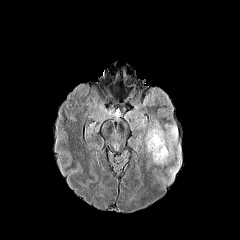
FLAIR MRI.
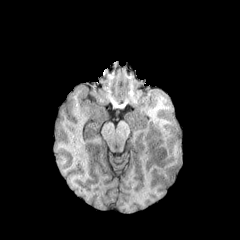
T1-weighted MR image of the same slice.
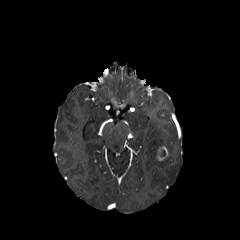
Post-contrast T1-weighted MRI of the same slice.
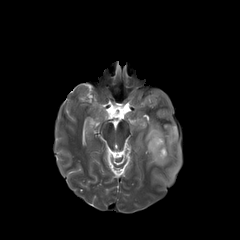
T2-weighted magnetic resonance of the same slice.
<segmentation>
  <edema>{"x1": 144, "y1": 120, "x2": 180, "y2": 177}</edema>
  <enhancing_tumor>{"x1": 155, "y1": 146, "x2": 169, "y2": 161}</enhancing_tumor>
</segmentation>